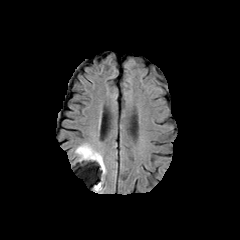
FLAIR magnetic resonance.
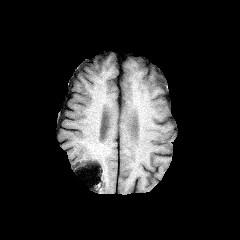
T1-weighted MRI of the same slice.
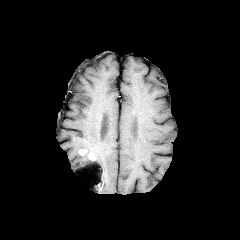
Post-contrast T1-weighted MR image of the same slice.
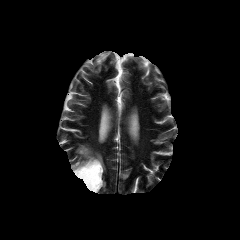
T2-weighted MR.
240x240
enhancing tumor: left=78, top=148, right=96, bottom=159 | edema: left=75, top=143, right=106, bottom=180 | non-enhancing tumor core: left=89, top=158, right=101, bottom=169